CT scan slice | 512x512 | Slice index 492 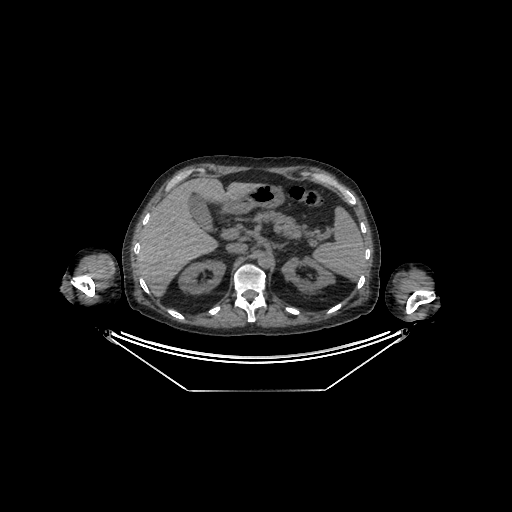
2 kidney regions are bounded by (178,260,225,294), (281,257,335,293). The liver is bounded by (136,176,261,296).